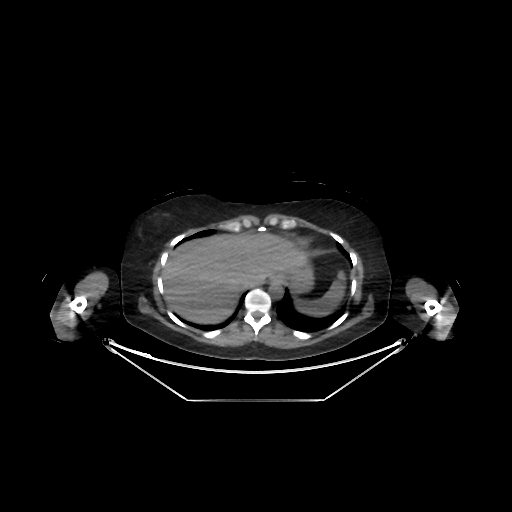 CT image
liver: 161, 228, 311, 323